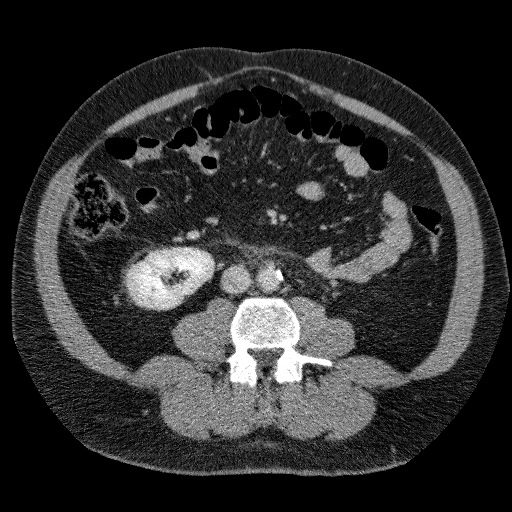
CT slice, Abdomen, 512x512

kidney: x1=128 y1=248 x2=213 y2=308